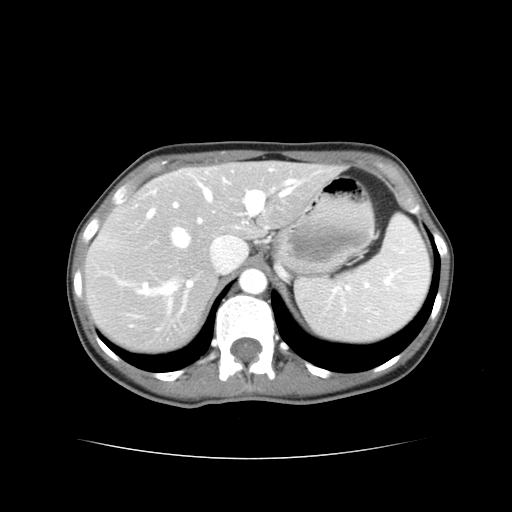

CT, Abdomen, Image size 512x512
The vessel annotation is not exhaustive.
{"hepatic_vessel": ["[x1=188, y1=282, x2=191, y2=286]", "[x1=200, y1=184, x2=203, y2=188]", "[x1=204, y1=189, x2=211, y2=199]", "[x1=174, y1=203, x2=177, y2=207]", "[x1=245, y1=191, x2=264, y2=214]", "[x1=281, y1=180, x2=295, y2=195]", "[x1=148, y1=210, x2=154, y2=216]", "[x1=174, y1=229, x2=188, y2=245]", "[x1=199, y1=220, x2=200, y2=221]", "[x1=140, y1=284, x2=173, y2=294]"]}